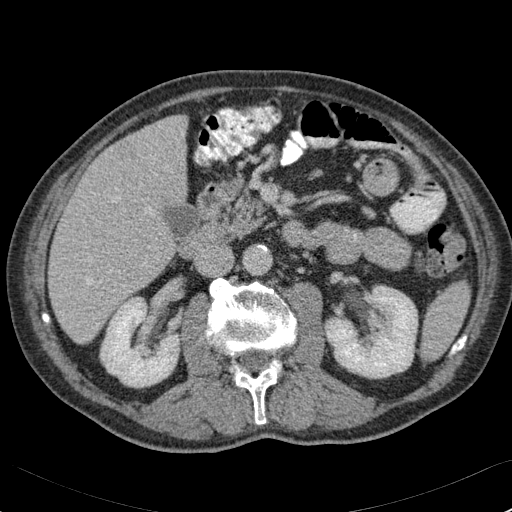 512x512. Abdomen. CT image.
<segmentation>
  <liver_lesion>(116,141,136,159)</liver_lesion>
  <liver>(49,116,185,343)</liver>
  <kidney>(325,286,417,377), (101,297,178,386)</kidney>
</segmentation>